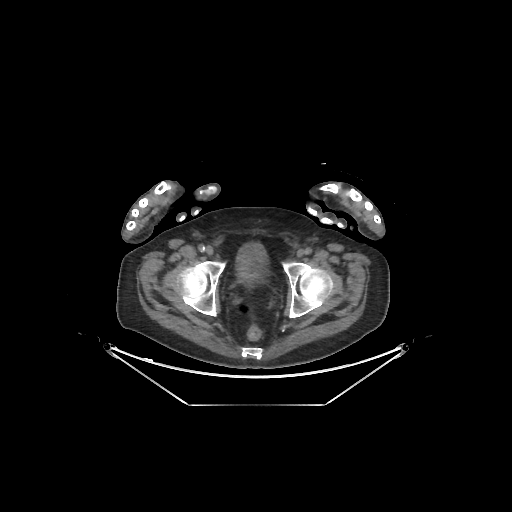 Lower abdomen | Computed tomography
<segmentation>
  <urinary_bladder>(x1=235, y1=243, x2=268, y2=287)</urinary_bladder>
  <bone>(x1=283, y1=262, x2=333, y2=317), (x1=132, y1=198, x2=150, y2=217), (x1=126, y1=220, x2=135, y2=230), (x1=176, y1=261, x2=225, y2=316), (x1=321, y1=218, x2=332, y2=223), (x1=242, y1=348, x2=262, y2=358), (x1=154, y1=181, x2=171, y2=194), (x1=320, y1=184, x2=380, y2=223)</bone>
</segmentation>